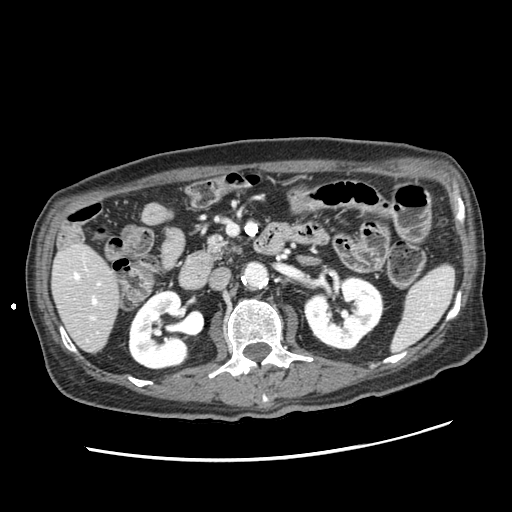

512x512 px; Computed tomography

The pancreas is bounded by (left=209, top=236, right=226, bottom=256).